Slice 152 of 165. CT. 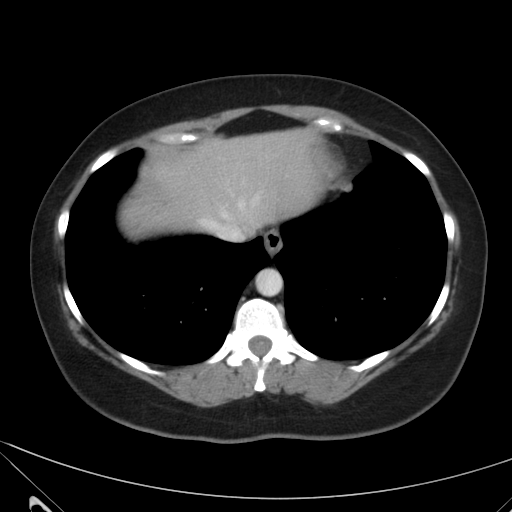 Liver = [x1=125, y1=129, x2=319, y2=235].